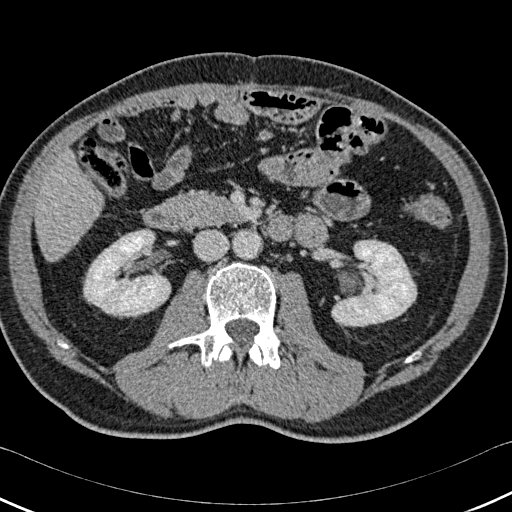
512x512 px; Liver; CT image
{"kidney": ["(84,230,170,315)", "(332,240,416,325)"], "liver": ["(35,153,104,260)"], "bone": ["(405,353,418,362)", "(169,263,280,368)"]}